CT image | Slice 61/110 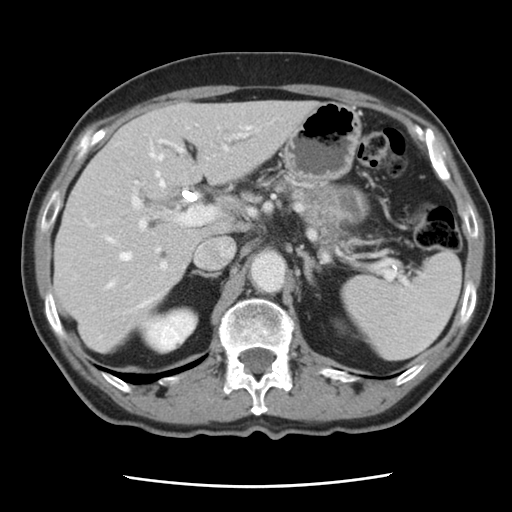

pancreas:
  - (x1=290, y1=185, x2=346, y2=239)